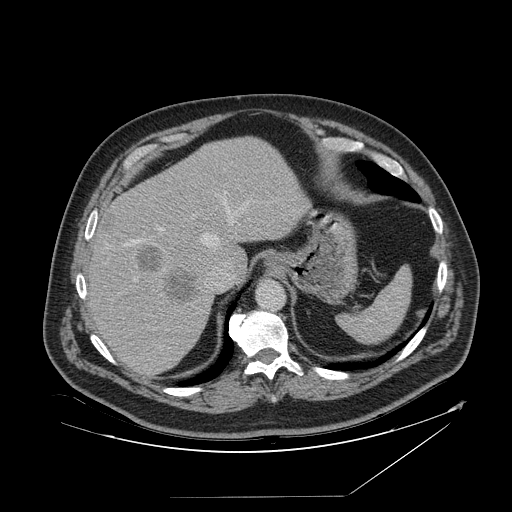

Computed tomography

Spleen — box=[338, 267, 411, 343].